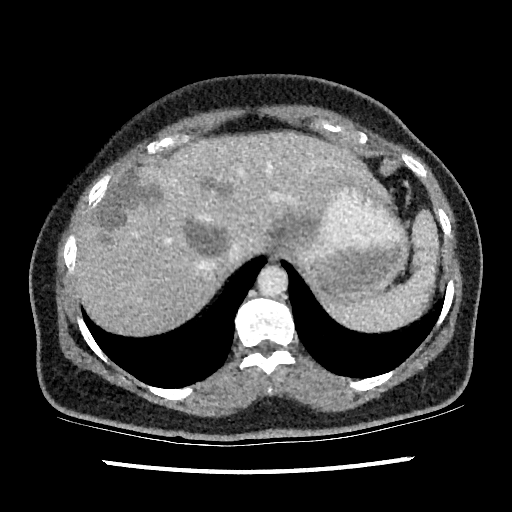
CT.

5 liver lesion regions are located at [x1=203, y1=173, x2=231, y2=194], [x1=102, y1=235, x2=113, y2=244], [x1=96, y1=173, x2=162, y2=230], [x1=184, y1=219, x2=228, y2=255], [x1=269, y1=214, x2=307, y2=244]. The liver appears at [x1=77, y1=133, x2=391, y2=334].